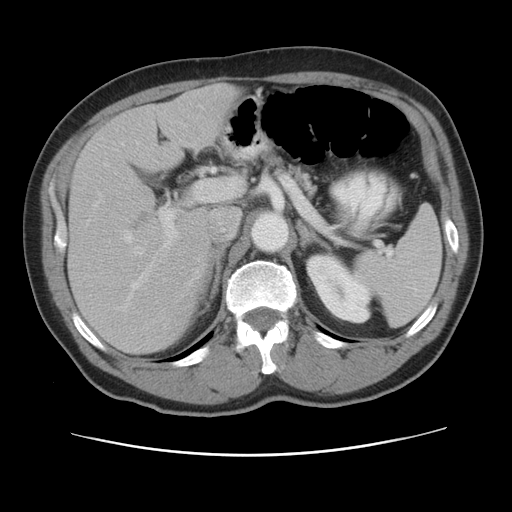 CT slice; 512x512

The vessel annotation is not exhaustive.
{"liver_tumor": ["[130, 211, 150, 229]"], "hepatic_vessel": ["[195, 257, 200, 262]", "[135, 141, 138, 148]", "[93, 192, 102, 205]", "[120, 142, 123, 146]", "[117, 270, 147, 309]", "[148, 155, 149, 156]", "[152, 158, 172, 166]", "[138, 151, 140, 157]", "[187, 263, 202, 284]", "[163, 239, 170, 247]"]}